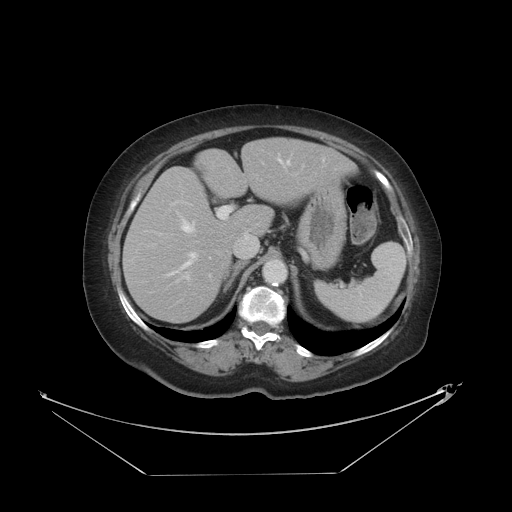 CT scan slice
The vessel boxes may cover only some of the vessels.
Annotated regions:
* hepatic vessel: {"x1": 279, "y1": 160, "x2": 283, "y2": 163}, {"x1": 286, "y1": 161, "x2": 287, "y2": 164}, {"x1": 217, "y1": 206, "x2": 231, "y2": 219}, {"x1": 183, "y1": 261, "x2": 191, "y2": 266}, {"x1": 183, "y1": 220, "x2": 191, "y2": 231}